CT scan slice, Slice index 484, Abdomen 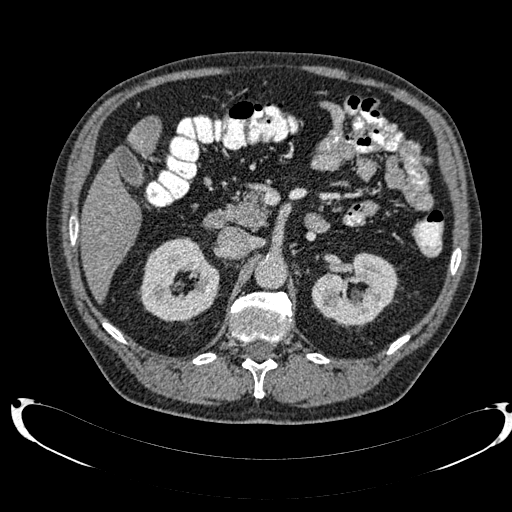
Segmented structures:
* liver: (left=129, top=117, right=160, bottom=152), (left=81, top=155, right=140, bottom=301)
* kidney: (left=312, top=253, right=397, bottom=326), (left=140, top=238, right=219, bottom=321)